CT scan slice; Liver; Slice 92/178

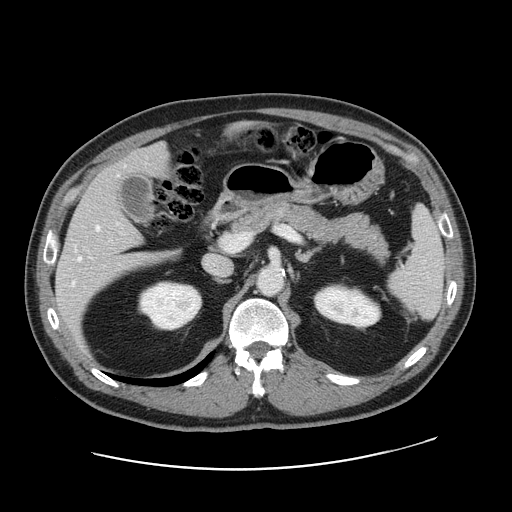 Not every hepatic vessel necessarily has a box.
10 hepatic vessel regions are bounded by (78, 256, 81, 259), (158, 144, 164, 147), (132, 229, 139, 244), (120, 254, 145, 260), (96, 226, 99, 229), (74, 247, 76, 250), (90, 256, 92, 257), (70, 281, 74, 286), (73, 329, 77, 336), (116, 174, 118, 176).